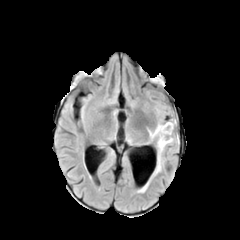
FLAIR magnetic resonance.
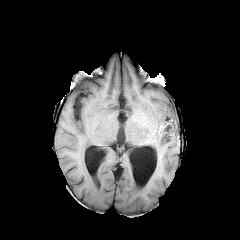
T1-weighted magnetic resonance of the same slice.
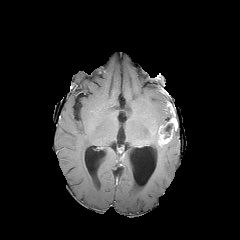
Post-contrast T1-weighted MRI.
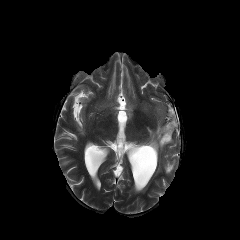
T2-weighted MRI of the same slice.
240x240
Findings:
* enhancing tumor: {"x1": 158, "y1": 114, "x2": 177, "y2": 145}
* non-enhancing tumor core: {"x1": 163, "y1": 123, "x2": 172, "y2": 134}
* edema: {"x1": 146, "y1": 110, "x2": 171, "y2": 143}, {"x1": 137, "y1": 180, "x2": 149, "y2": 192}, {"x1": 150, "y1": 138, "x2": 173, "y2": 179}